512x512 px. Abdomen. CT scan slice.

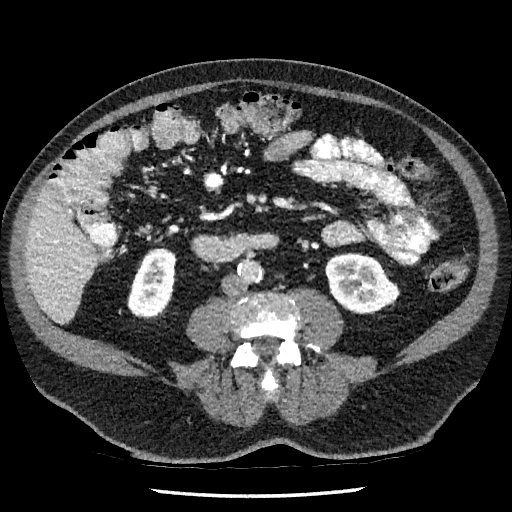

<segmentation>
  <kidney>x1=128 y1=250 x2=175 y2=316, x1=326 y1=254 x2=398 y2=312</kidney>
  <liver>x1=26 y1=188 x2=96 y2=323</liver>
</segmentation>